Slice 38/89 | Image width 416 mm | CT scan slice
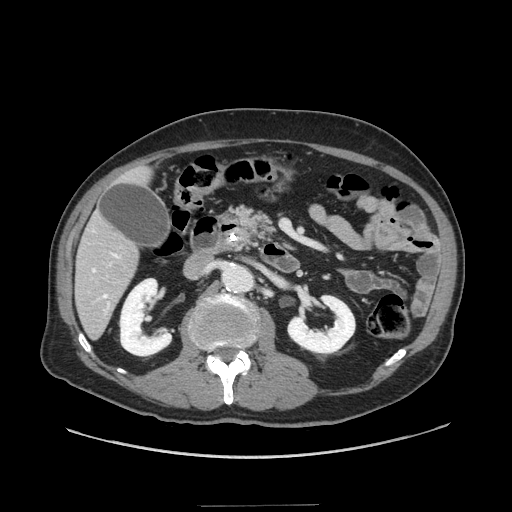 Pancreas: bounding box x1=236, y1=207, x2=272, y2=236.